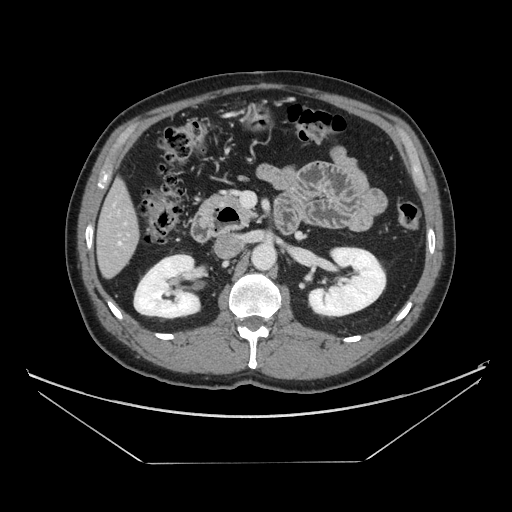
CT scan slice; Abdomen
Annotated regions:
* pancreas: rect(225, 196, 255, 220)